MRI; Image width 36 mm 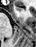 The anterior hippocampus is at rect(15, 6, 20, 10).